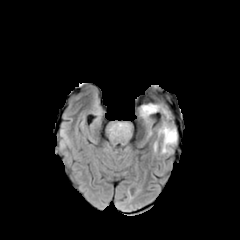
FLAIR magnetic resonance.
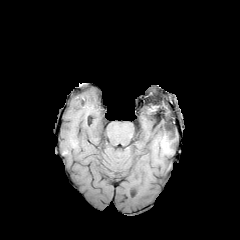
Same slice, T1-weighted magnetic resonance.
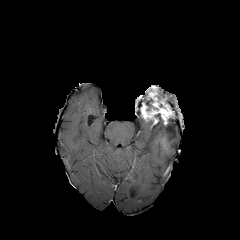
Post-contrast T1-weighted MR image.
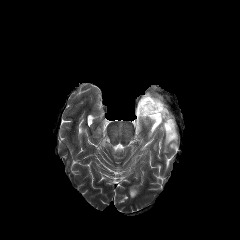
T2-weighted MR of the same slice.
Head
<segmentation>
  <non-enhancing_tumor_core>[149,112,172,129]</non-enhancing_tumor_core>
  <enhancing_tumor>[140,98,171,125]</enhancing_tumor>
  <edema>[158,125,177,152]</edema>
</segmentation>